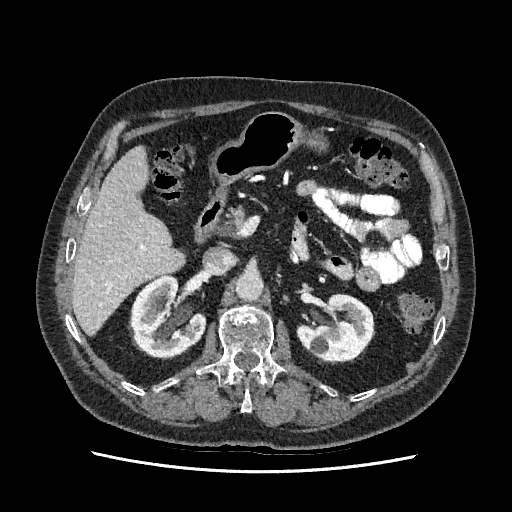 Image size 512x512, Abdomen, Computed tomography
kidney:
  - <bbox>132, 276, 205, 356</bbox>
  - <bbox>298, 294, 372, 360</bbox>
liver:
  - <bbox>73, 146, 184, 334</bbox>